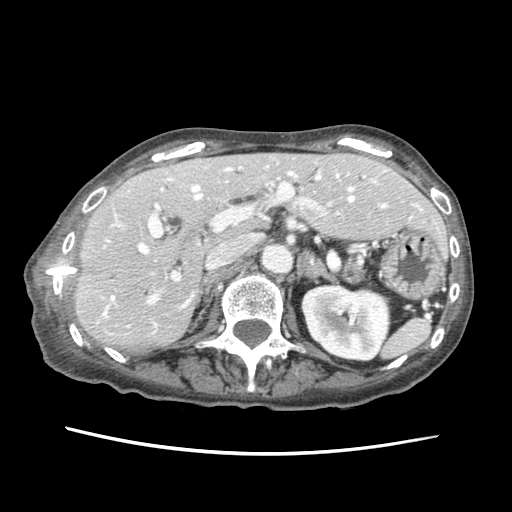

Abdomen; Image size 512x512; CT
The pancreas lies within (345, 262, 362, 283).